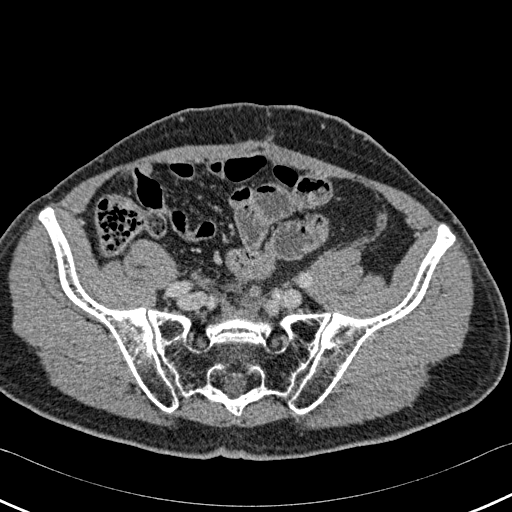 CT image

Segmented structures:
• bone: bbox(39, 208, 454, 415)